Slice index 89.
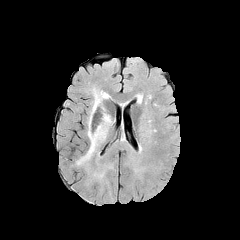
FLAIR magnetic resonance.
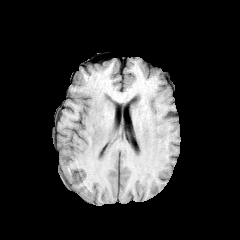
T1-weighted MR.
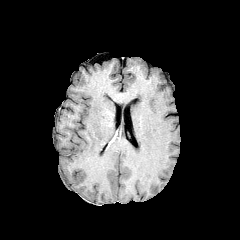
Post-contrast T1-weighted MR.
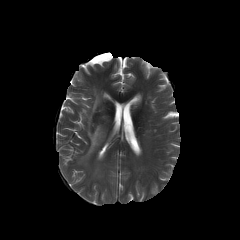
Same slice, T2-weighted MR image.
The edema is at <box>76,88,110,164</box>.